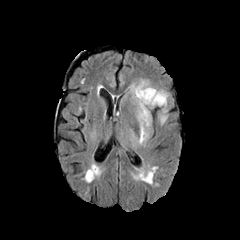
FLAIR MR.
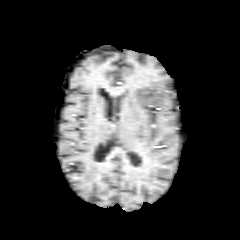
T1-weighted MRI.
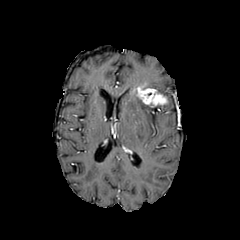
Same slice, post-contrast T1-weighted MR.
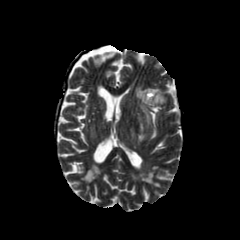
T2-weighted MR.
Brain
The enhancing tumor lies within [x1=138, y1=89, x2=165, y2=104]. The edema is bounded by [x1=129, y1=81, x2=169, y2=143].